Field of view 405 mm wide, 7.50 mm slice spacing; CT slice

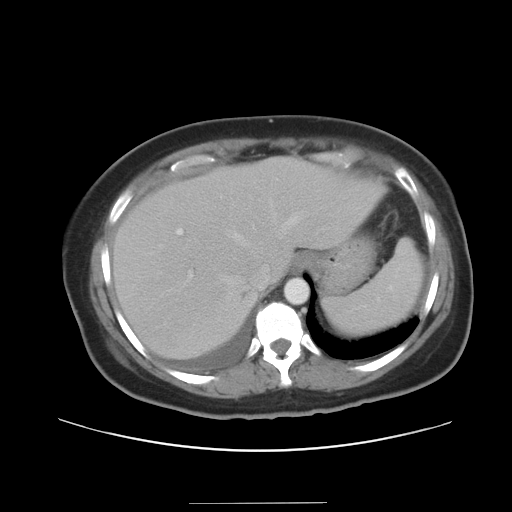
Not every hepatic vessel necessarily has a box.
5 hepatic vessel regions are bounded by x1=279, y1=210, x2=305, y2=236; x1=221, y1=276, x2=242, y2=286; x1=268, y1=198, x2=276, y2=222; x1=227, y1=230, x2=249, y2=246; x1=257, y1=266, x2=268, y2=288.